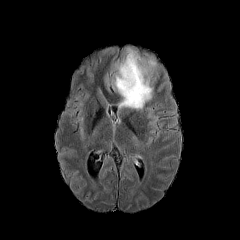
FLAIR MR image.
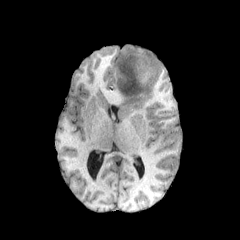
T1-weighted MRI.
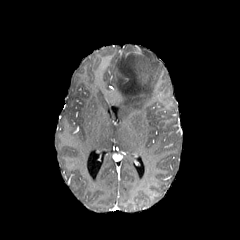
Post-contrast T1-weighted MR.
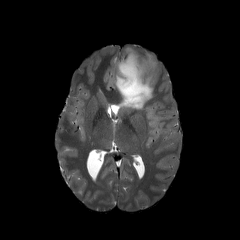
Same slice, T2-weighted MR image.
Brain
The edema is at left=114, top=53, right=155, bottom=114.